CT scan slice. Slice 35/47.

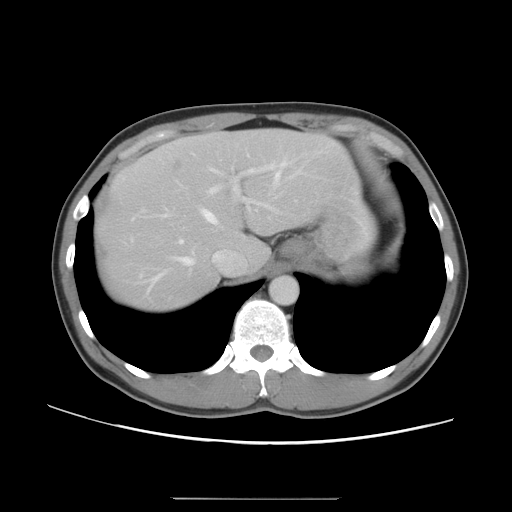 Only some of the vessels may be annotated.
hepatic_vessel:
  - 133,217,135,219
  - 213,253,217,261
  - 146,272,165,291
  - 176,251,195,265
  - 180,239,183,243
  - 241,197,277,210
  - 366,231,366,238
  - 232,177,238,192
  - 200,208,218,224
  - 209,185,220,193
  - 356,218,364,228
  - 306,174,310,175
  - 154,212,169,217
  - 288,166,304,178
  - 245,158,297,186
liver_tumor:
  - 98,246,106,260